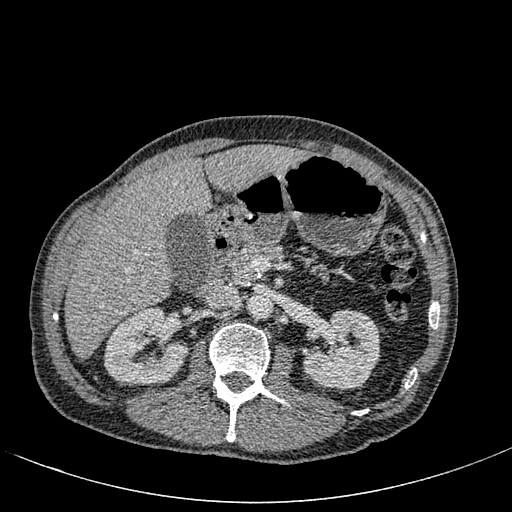
Liver. 512x512 px. CT slice.
{
  "kidney": [
    "[x1=104, y1=308, x2=187, y2=384]",
    "[x1=302, y1=310, x2=379, y2=389]"
  ],
  "liver": [
    "[x1=66, y1=146, x2=305, y2=358]"
  ]
}